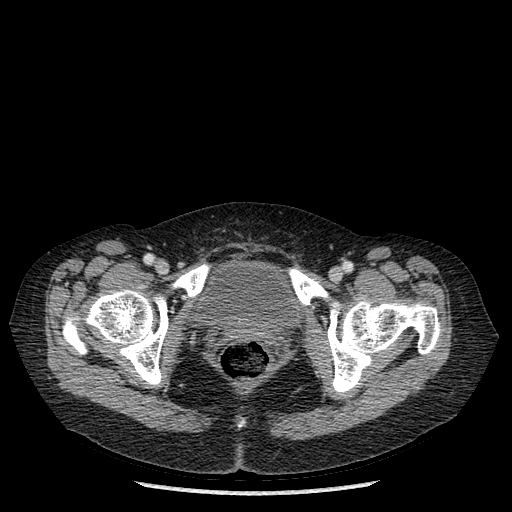

Lower abdomen. CT scan slice.

bone: box=[62, 288, 168, 387]; box=[326, 299, 441, 395]; box=[288, 268, 331, 305]; box=[171, 264, 209, 298] | urinary bladder: box=[195, 260, 302, 341]